240x240; Head
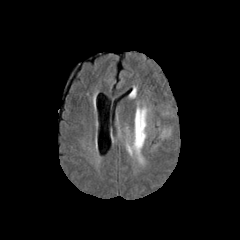
FLAIR MR.
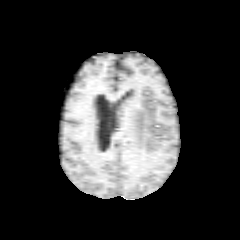
T1-weighted MR of the same slice.
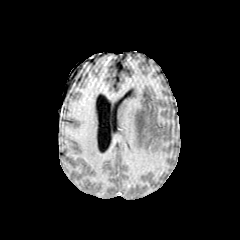
Post-contrast T1-weighted MR.
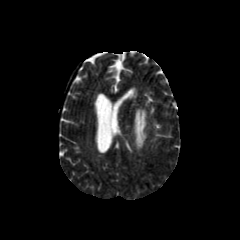
T2-weighted magnetic resonance.
2 edema regions are bounded by <box>133,107,146,152</box>, <box>129,87,136,97</box>.